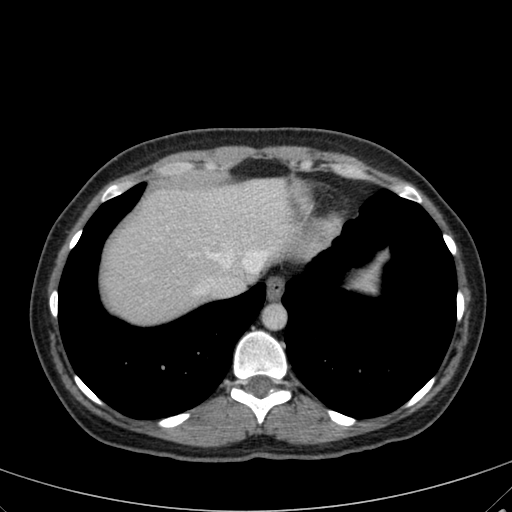
CT image; Liver
Annotated regions:
- liver: left=100, top=178, right=330, bottom=325